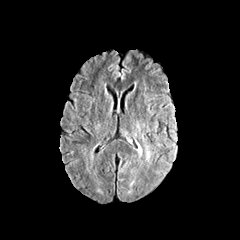
FLAIR MRI.
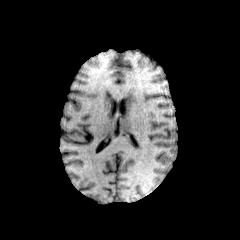
T1-weighted MR.
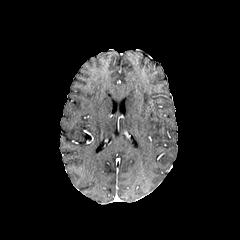
Post-contrast T1-weighted MR of the same slice.
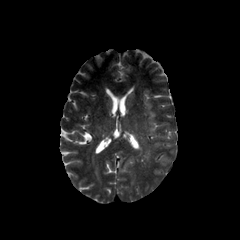
T2-weighted magnetic resonance of the same slice.
Head
{
  "edema": [
    "137, 126, 144, 142"
  ]
}